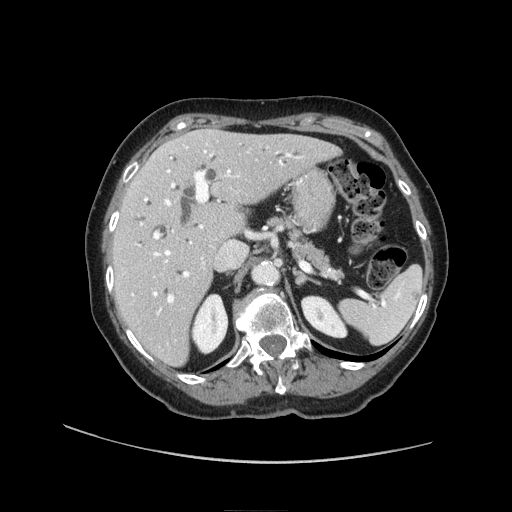 CT slice

pancreas:
  - [x1=273, y1=217, x2=340, y2=279]